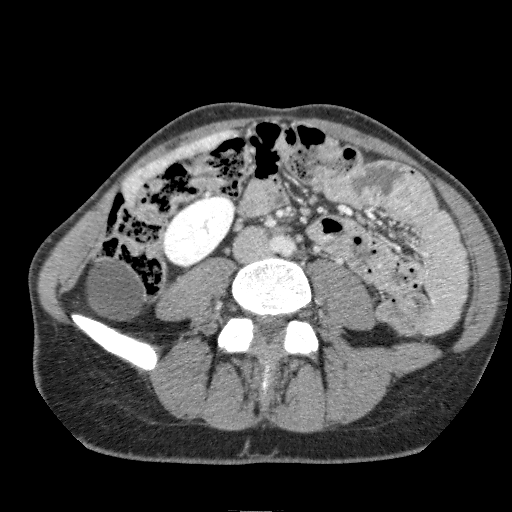

CT.
{
  "kidney": [
    "x1=164 y1=197 x2=233 y2=265"
  ],
  "liver": [
    "x1=123 y1=131 x2=235 y2=204"
  ]
}